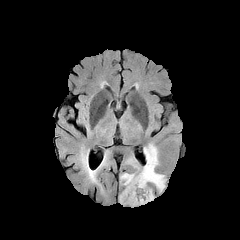
FLAIR MR image.
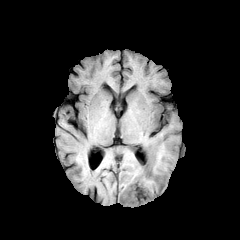
T1-weighted MR of the same slice.
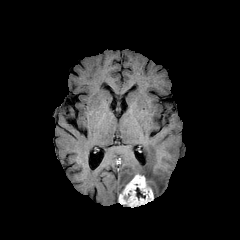
Post-contrast T1-weighted MR.
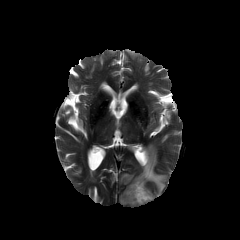
T2-weighted MR image of the same slice.
240x240 px
<segmentation>
  <edema>[139,143,166,192], [120,173,134,184]</edema>
  <enhancing_tumor>[119,175,153,206]</enhancing_tumor>
</segmentation>